CT slice 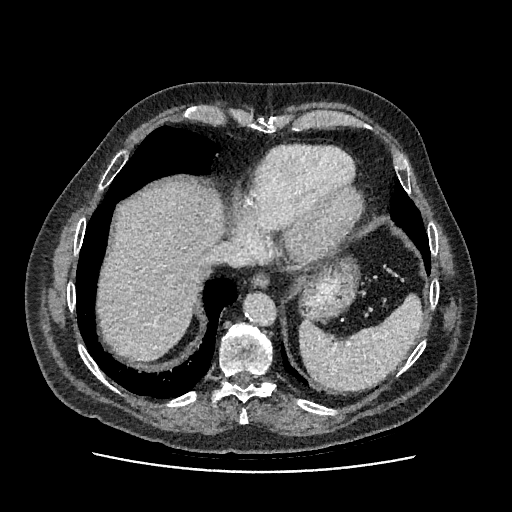

{"liver": ["(97,183,224,359)"]}